Slice index 465. Computed tomography. Abdomen. Image width 350 mm.
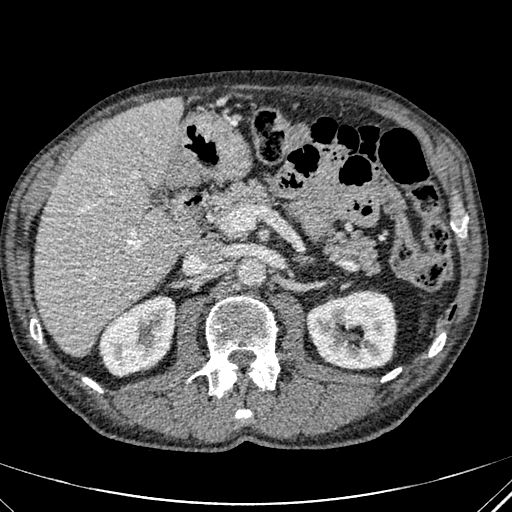

Segmented structures:
* liver: 34,97,199,356
* kidney: 100,298,174,374; 308,292,395,367